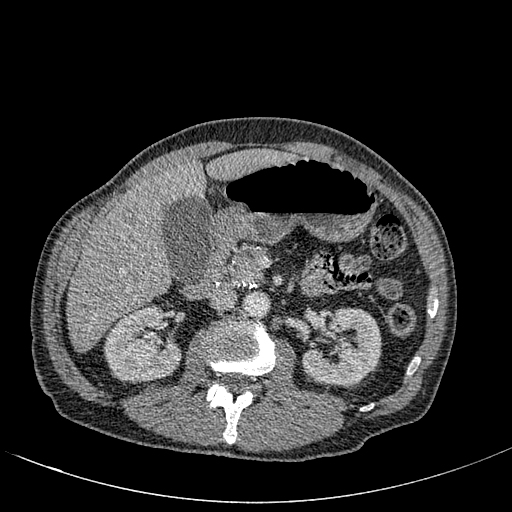
Liver | Computed tomography
Liver: bounding box 67:149:291:351.
Focal liver lesion: bounding box 121:202:139:227.
Kidney: bounding box 302:308:380:385, 104:306:180:381.